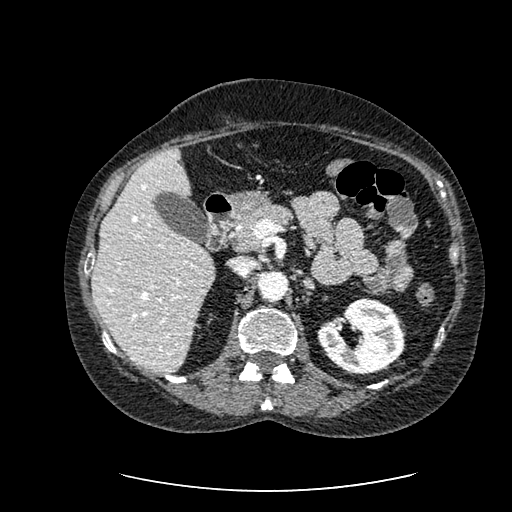

Liver | Computed tomography
Liver at (93, 150, 214, 371).
Kidney at (318, 299, 403, 373).